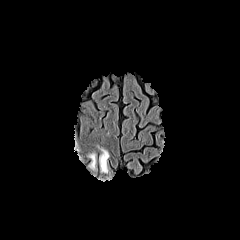
FLAIR magnetic resonance.
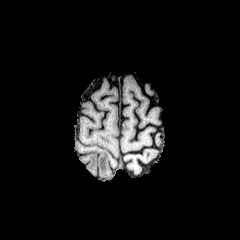
T1-weighted MR.
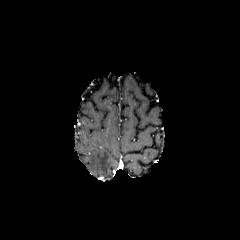
Post-contrast T1-weighted MR image of the same slice.
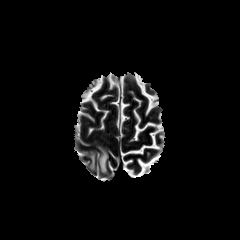
T2-weighted MR image.
Head | Image size 240x240
Edema = box(99, 150, 108, 174); box(89, 154, 95, 170).